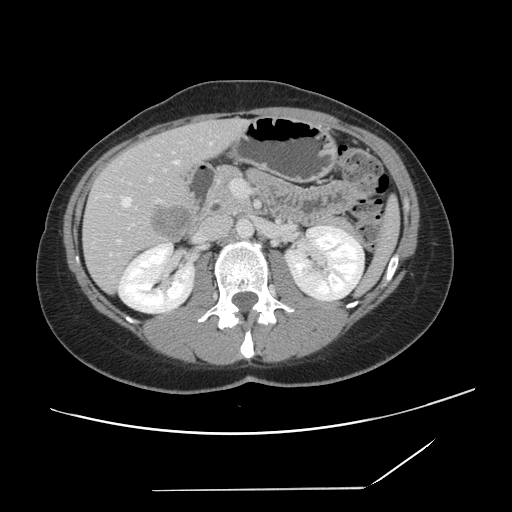
CT slice

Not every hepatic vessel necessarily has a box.
<segmentation>
  <hepatic_vessel>box(149, 178, 151, 180); box(155, 199, 159, 201); box(174, 161, 178, 163); box(157, 154, 158, 155); box(117, 240, 120, 241); box(106, 195, 109, 196); box(131, 224, 133, 225); box(121, 197, 130, 206)</hepatic_vessel>
  <liver_tumor>box(152, 206, 192, 238)</liver_tumor>
</segmentation>